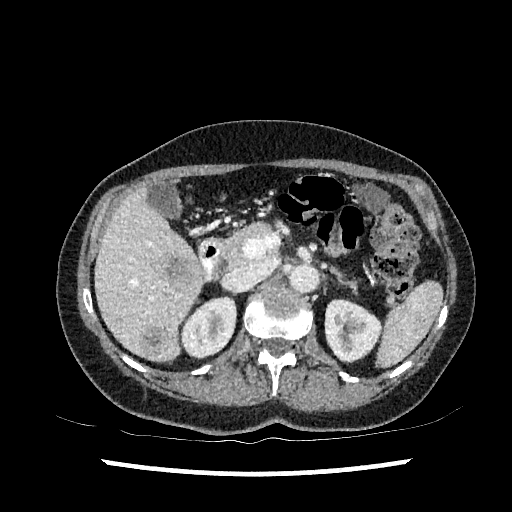

512x512 px; Computed tomography; Abdomen

Liver — x1=95, y1=187, x2=200, y2=360.
Kidney — x1=325, y1=300, x2=380, y2=360; x1=182, y1=298, x2=235, y2=356.
Focal liver lesion — x1=139, y1=327, x2=175, y2=357; x1=160, y1=255, x2=200, y2=286.